FLAIR MR.
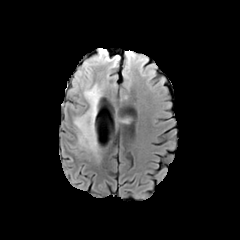
T1-weighted MR.
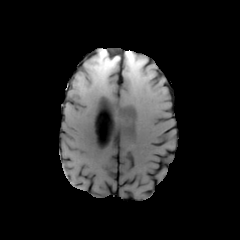
Post-contrast T1-weighted MRI.
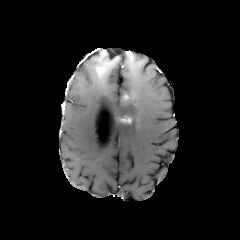
T2-weighted MR.
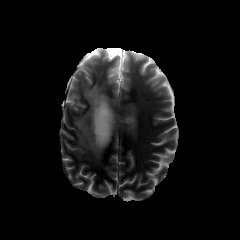
Non-enhancing tumor core — box(90, 50, 118, 74).
Edema — box(74, 59, 104, 155); box(106, 62, 119, 82); box(123, 52, 135, 79); box(72, 76, 81, 89).